CT scan slice. Slice index 115.
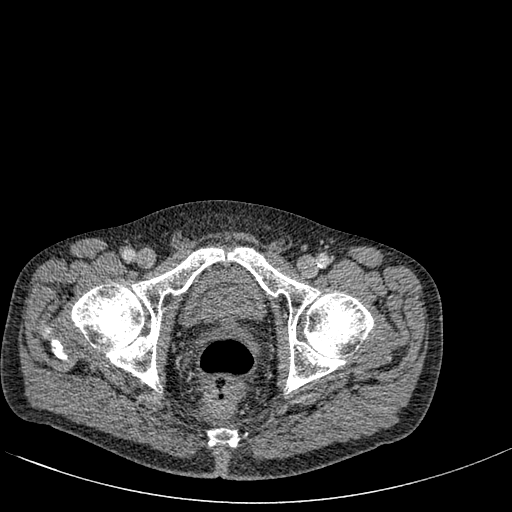

urinary bladder: box(178, 262, 267, 328)